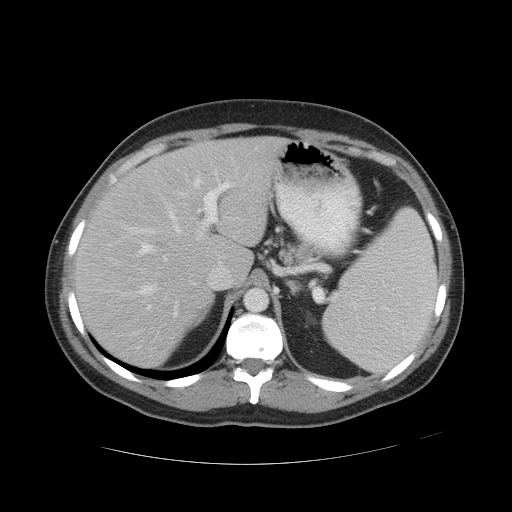

Image size 512x512 | CT | Liver
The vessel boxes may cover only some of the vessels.
Segmented structures:
- hepatic vessel: {"x1": 200, "y1": 233, "x2": 202, "y2": 235}, {"x1": 233, "y1": 160, "x2": 235, "y2": 164}, {"x1": 236, "y1": 167, "x2": 238, "y2": 172}, {"x1": 174, "y1": 225, "x2": 180, "y2": 232}, {"x1": 219, "y1": 256, "x2": 221, "y2": 258}, {"x1": 197, "y1": 238, "x2": 199, "y2": 239}, {"x1": 147, "y1": 305, "x2": 150, "y2": 308}, {"x1": 197, "y1": 172, "x2": 233, "y2": 226}, {"x1": 163, "y1": 254, "x2": 166, "y2": 260}, {"x1": 219, "y1": 262, "x2": 221, "y2": 264}, {"x1": 140, "y1": 243, "x2": 152, "y2": 253}, {"x1": 193, "y1": 174, "x2": 202, "y2": 187}, {"x1": 140, "y1": 285, "x2": 155, "y2": 294}